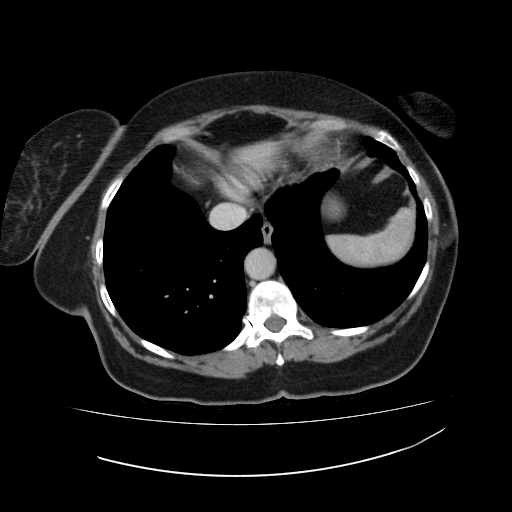 CT slice, Abdomen
{
  "liver": [
    "(x1=239, y1=143, x2=273, y2=169)"
  ]
}